Image size 240x240, Head, Field of view 240 mm wide, 1.00 mm slice spacing
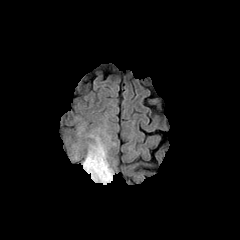
FLAIR MR.
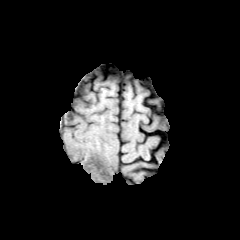
T1-weighted MRI.
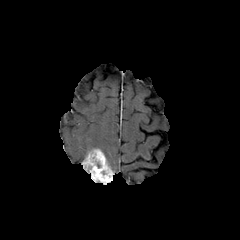
Post-contrast T1-weighted magnetic resonance.
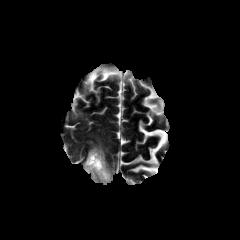
T2-weighted MR of the same slice.
* edema: rect(77, 124, 85, 136); rect(71, 141, 83, 161); rect(82, 125, 116, 173)
* enhancing tumor: rect(82, 148, 113, 184)